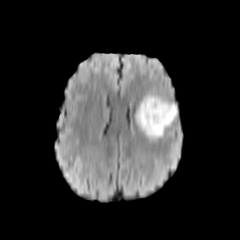
FLAIR MRI.
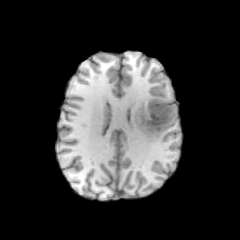
T1-weighted MR image.
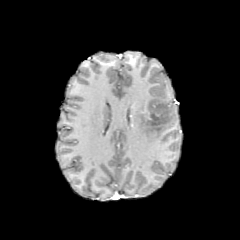
Same slice, post-contrast T1-weighted MRI.
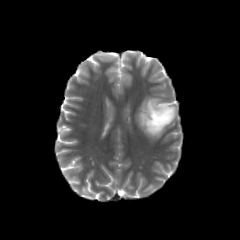
T2-weighted MR of the same slice.
The edema lies within [134,95,178,140]. The non-enhancing tumor core is located at [142,93,174,132].